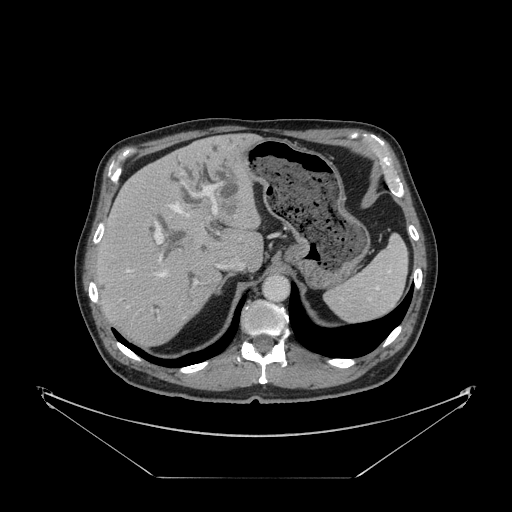 CT image, Liver
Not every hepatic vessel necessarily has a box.
8 hepatic vessel regions are located at bbox=[168, 202, 182, 212]; bbox=[183, 213, 188, 216]; bbox=[159, 257, 160, 261]; bbox=[154, 223, 162, 243]; bbox=[193, 186, 216, 212]; bbox=[157, 271, 166, 276]; bbox=[194, 281, 196, 284]; bbox=[126, 270, 129, 271]. The liver tumor is bounded by bbox=[216, 200, 240, 217].